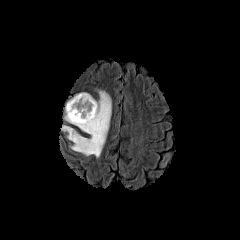
FLAIR MR image.
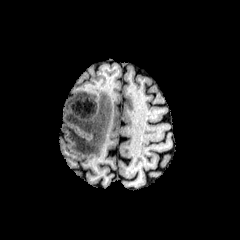
T1-weighted magnetic resonance of the same slice.
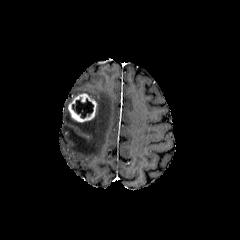
Same slice, post-contrast T1-weighted magnetic resonance.
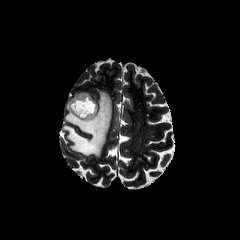
T2-weighted MR image.
240x240
The enhancing tumor is located at x1=67 y1=93 x2=96 y2=122. The edema appears at x1=60 y1=87 x2=112 y2=157. The non-enhancing tumor core appears at x1=71 y1=97 x2=93 y2=119.